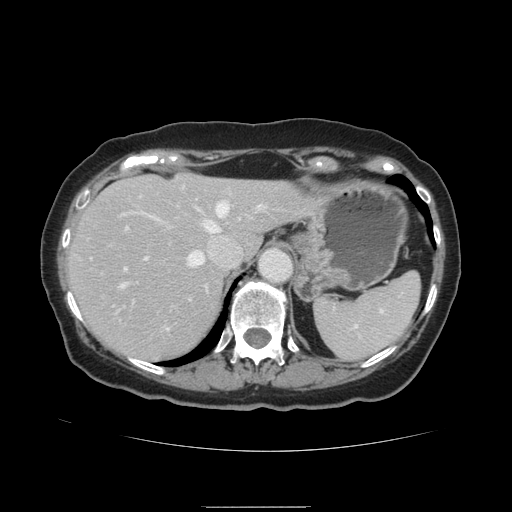

Abdomen; CT scan slice

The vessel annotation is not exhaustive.
8 hepatic vessel regions are located at box(118, 284, 124, 288); box(215, 201, 228, 215); box(257, 205, 263, 208); box(125, 228, 127, 230); box(201, 220, 217, 232); box(145, 257, 147, 259); box(186, 251, 203, 266); box(196, 208, 198, 209).